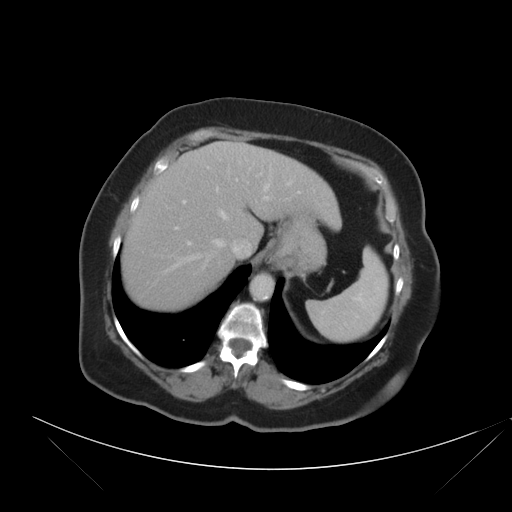
Computed tomography | Liver
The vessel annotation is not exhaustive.
- hepatic vessel: 204, 263, 205, 266; 232, 240, 250, 257; 216, 187, 218, 190; 263, 195, 268, 200; 166, 255, 198, 271; 183, 201, 185, 203; 264, 184, 269, 190; 256, 173, 261, 176; 206, 256, 208, 261; 213, 239, 224, 246; 219, 211, 226, 218; 175, 227, 178, 229; 187, 241, 190, 244; 287, 181, 291, 185